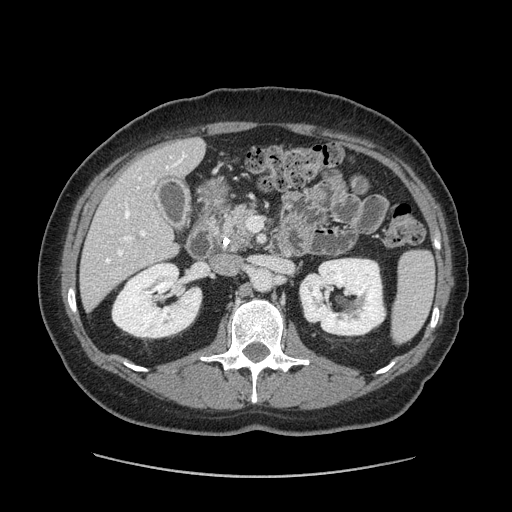
Computed tomography.
{
  "pancreas": [
    "bbox(209, 221, 217, 229)",
    "bbox(222, 206, 253, 251)"
  ],
  "pancreatic_tumor": [
    "bbox(229, 226, 248, 244)"
  ]
}